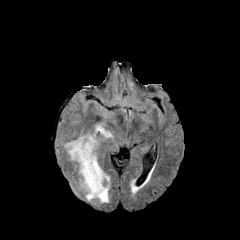
FLAIR MR.
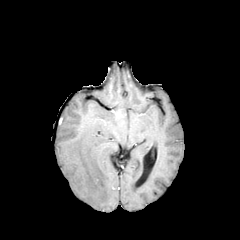
Same slice, T1-weighted MR image.
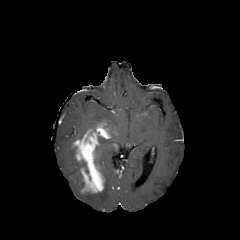
Post-contrast T1-weighted magnetic resonance.
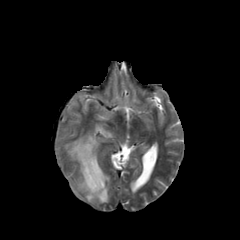
Same slice, T2-weighted MRI.
Brain
• enhancing tumor: [x1=73, y1=123, x2=111, y2=193]
• non-enhancing tumor core: [x1=80, y1=160, x2=88, y2=173]
• edema: [x1=63, y1=140, x2=84, y2=190], [x1=84, y1=146, x2=110, y2=204]